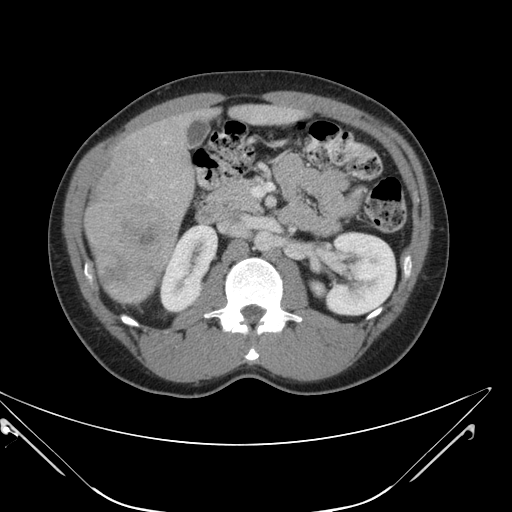 CT slice, 512x512 px
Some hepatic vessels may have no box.
2 hepatic vessel regions appear at box=[163, 142, 165, 144]; box=[170, 185, 172, 187]. The liver tumor is located at box=[96, 205, 179, 303].